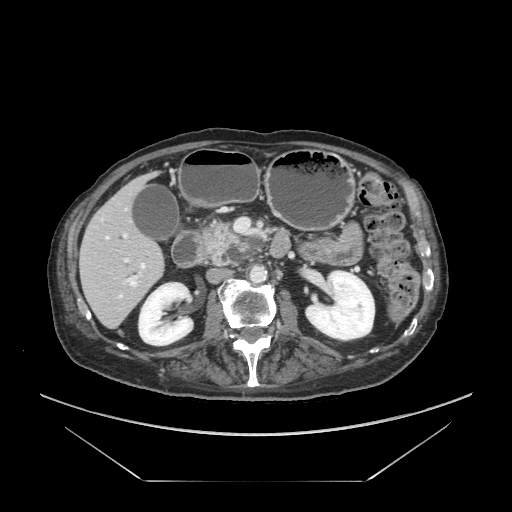
CT image. Abdomen.

pancreas:
  - 204:223:252:265
pancreatic_tumor:
  - 208:237:224:251